Slice 50 of 247; CT image

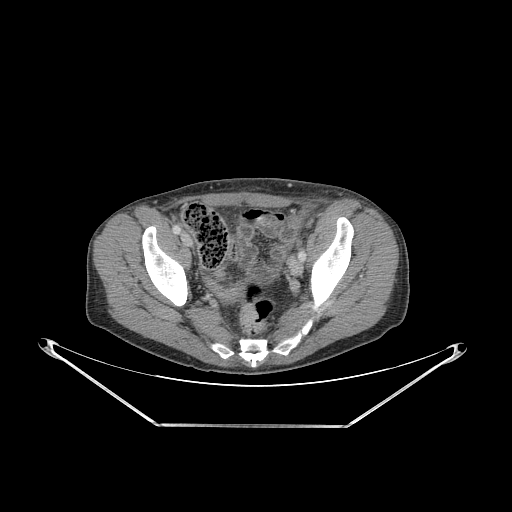

Segmented structures:
- bone: <box>212,343,233,358</box>, <box>239,320,312,365</box>, <box>142,226,187,306</box>, <box>311,217,353,310</box>